240x240 px. Field of view 240x240 mm.
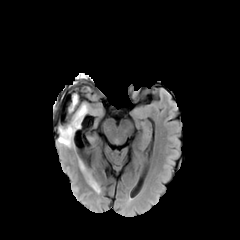
FLAIR MRI.
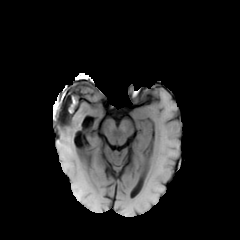
T1-weighted MR image of the same slice.
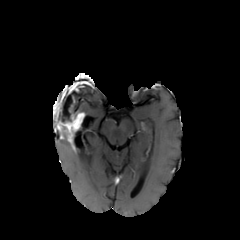
Same slice, post-contrast T1-weighted MR.
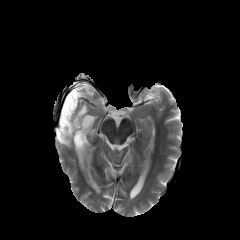
T2-weighted MR.
Edema: bounding box 58, 138, 71, 147; 87, 176, 99, 192; 69, 94, 88, 115.
Enhancing tumor: bounding box 56, 113, 84, 141.
Non-enhancing tumor core: bounding box 59, 87, 77, 123.